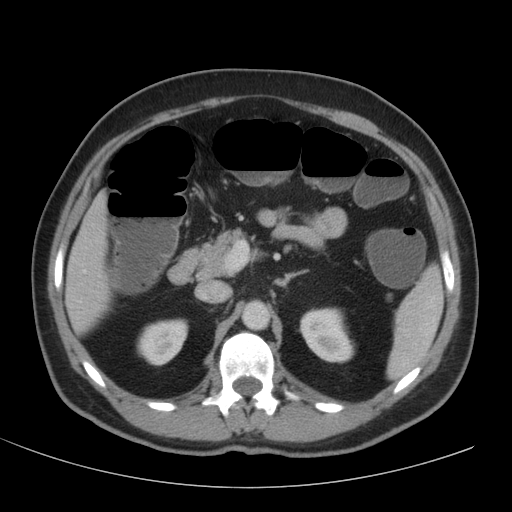 CT image; Abdomen; 512x512 px
Annotated regions:
• liver: bbox=[66, 193, 107, 330]
• kidney: bbox=[138, 320, 187, 364]; bbox=[300, 308, 353, 361]